CT image; Image width 350 mm 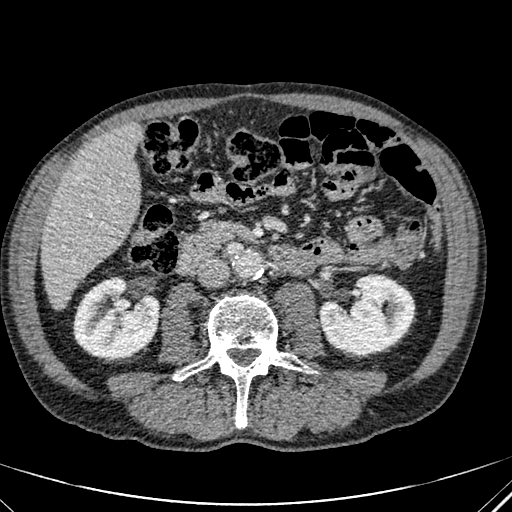

Kidney — bbox(75, 279, 158, 357); bbox(321, 276, 413, 354).
Liver — bbox(41, 122, 140, 305).